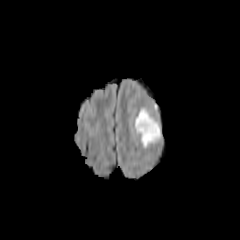
FLAIR MR.
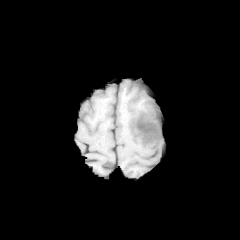
T1-weighted MR image.
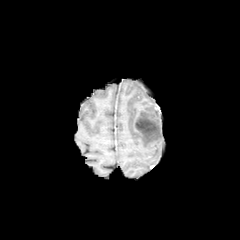
Post-contrast T1-weighted magnetic resonance.
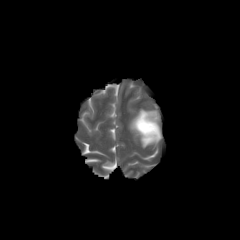
Same slice, T2-weighted magnetic resonance.
Edema: left=134, top=108, right=162, bottom=147.
Non-enhancing tumor core: left=136, top=120, right=156, bottom=132.